FLAIR MR.
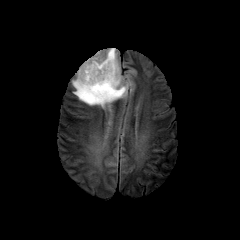
T1-weighted magnetic resonance.
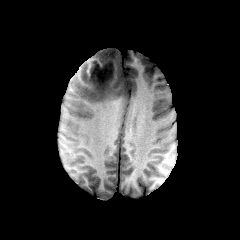
Post-contrast T1-weighted MR image.
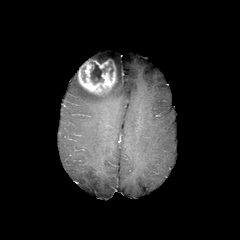
T2-weighted magnetic resonance.
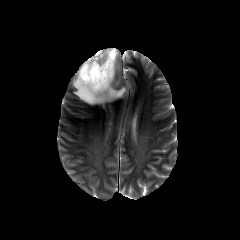
Head
Enhancing tumor: bounding box box=[78, 62, 115, 94].
Non-enhancing tumor core: bounding box box=[86, 57, 116, 83].
Edema: bounding box box=[72, 48, 129, 108].